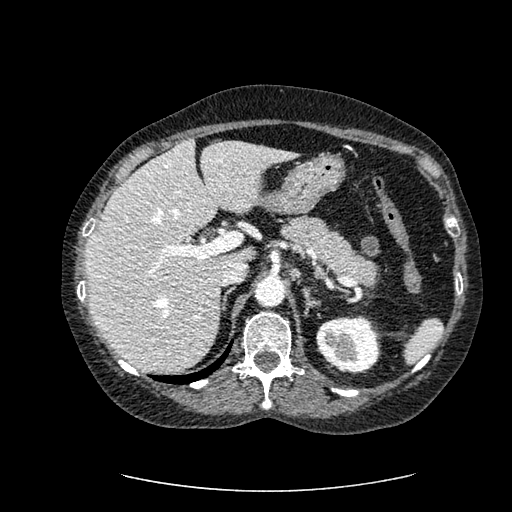
CT

The liver is at l=84, t=138, r=299, b=370. The kidney is at l=317, t=317, r=378, b=371.